512x512 px, Computed tomography
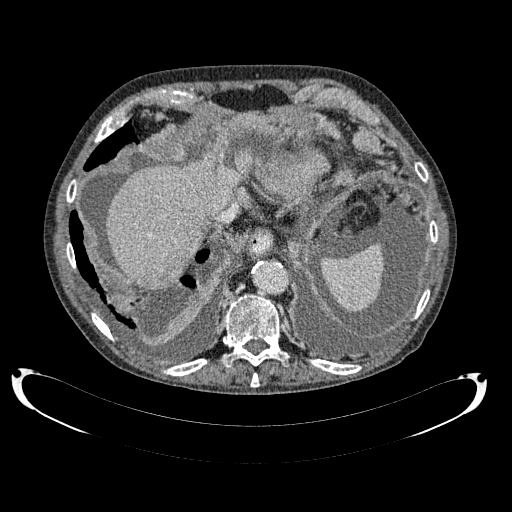

liver: box(106, 154, 243, 286)